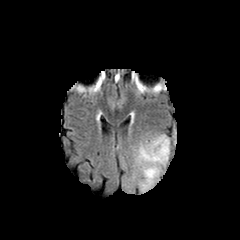
FLAIR MRI.
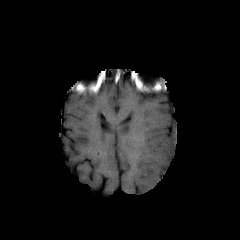
Same slice, T1-weighted magnetic resonance.
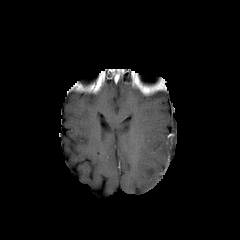
Same slice, post-contrast T1-weighted MRI.
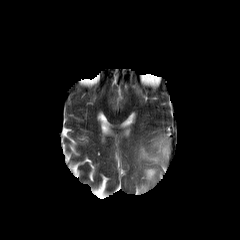
Same slice, T2-weighted magnetic resonance.
240x240 px.
Annotated regions:
* edema: 136 133 170 193